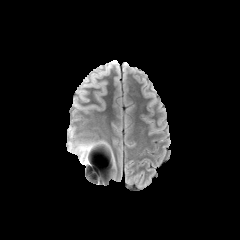
FLAIR magnetic resonance.
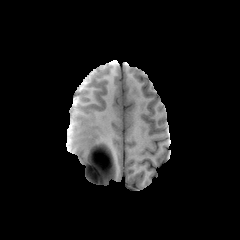
T1-weighted MRI of the same slice.
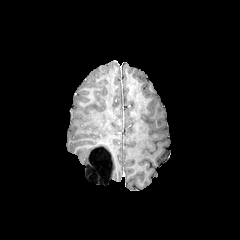
Post-contrast T1-weighted MRI.
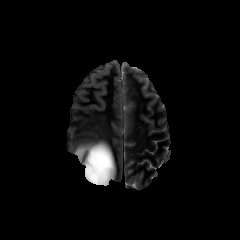
Same slice, T2-weighted MRI.
Head
edema:
  - region(71, 142, 102, 164)
non-enhancing_tumor_core:
  - region(84, 145, 108, 182)